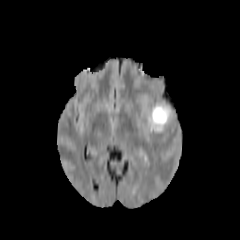
FLAIR magnetic resonance.
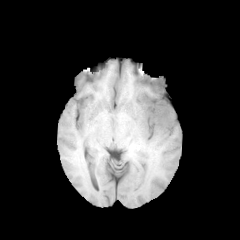
T1-weighted MR.
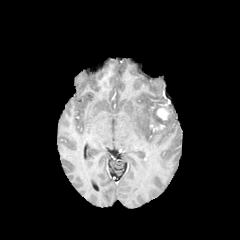
Post-contrast T1-weighted MR.
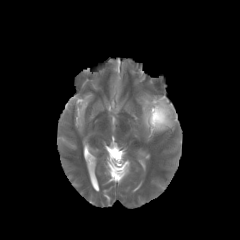
T2-weighted MR.
Head
<segmentation>
  <edema>box=[143, 98, 177, 140]</edema>
  <enhancing_tumor>box=[157, 106, 171, 120]</enhancing_tumor>
</segmentation>